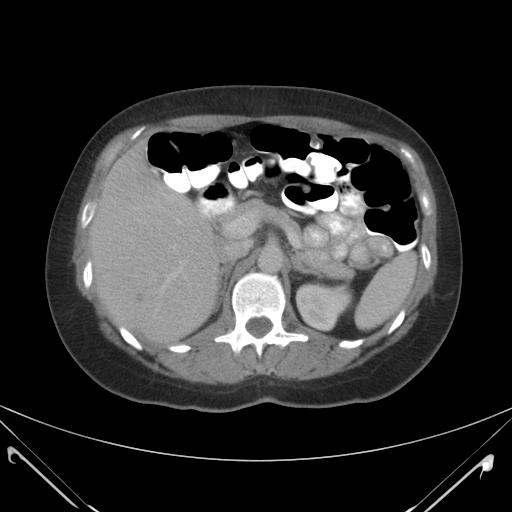

CT slice
<segmentation>
  <spleen>l=356, t=253, r=415, b=327</spleen>
</segmentation>